Field of view 240 mm wide, 1.00 mm slice spacing.
FLAIR MR image.
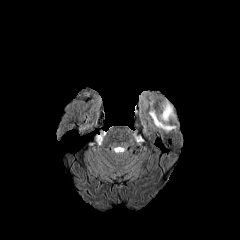
T1-weighted MRI.
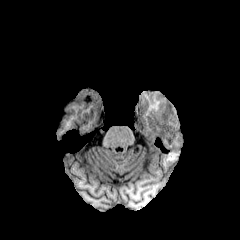
Post-contrast T1-weighted MR image.
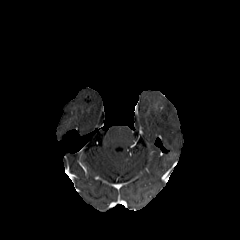
T2-weighted magnetic resonance.
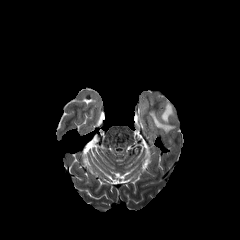
Segmented structures:
- edema: 148,105,175,132